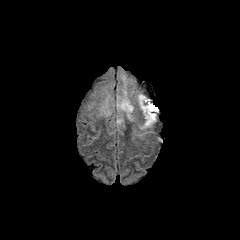
FLAIR MR.
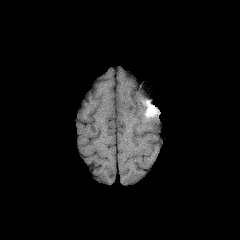
T1-weighted MR of the same slice.
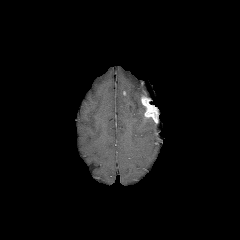
Post-contrast T1-weighted MR.
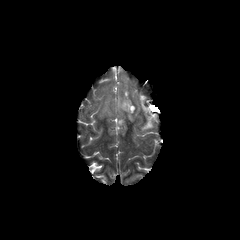
Same slice, T2-weighted MR.
240x240 px
The enhancing tumor is located at [141,95,157,121]. 2 edema regions are bounded by [135,93,153,131], [100,88,134,124].